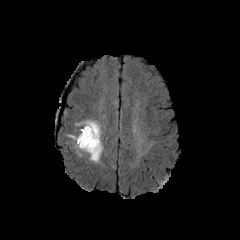
FLAIR MR image.
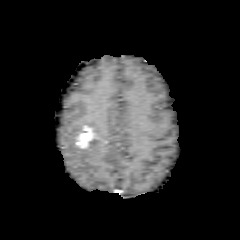
T1-weighted magnetic resonance of the same slice.
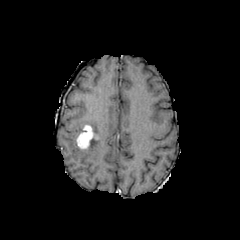
Post-contrast T1-weighted magnetic resonance.
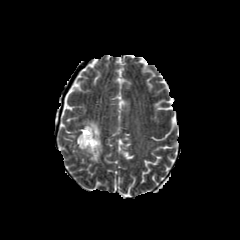
T2-weighted MR.
enhancing_tumor:
  - bbox(76, 124, 99, 149)
edema:
  - bbox(75, 120, 102, 162)
  - bbox(68, 129, 81, 140)